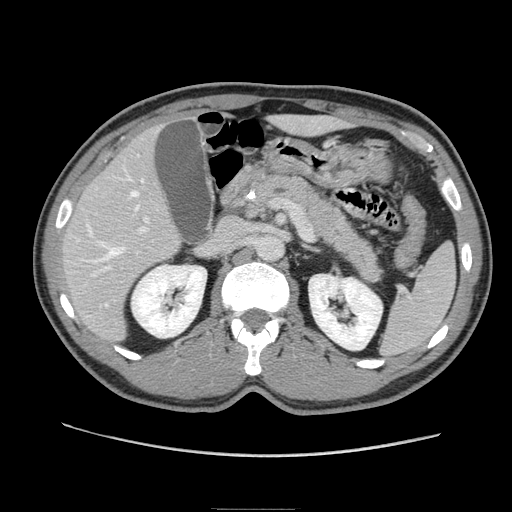

CT | Abdomen

pancreas:
  - [254,175,382,284]